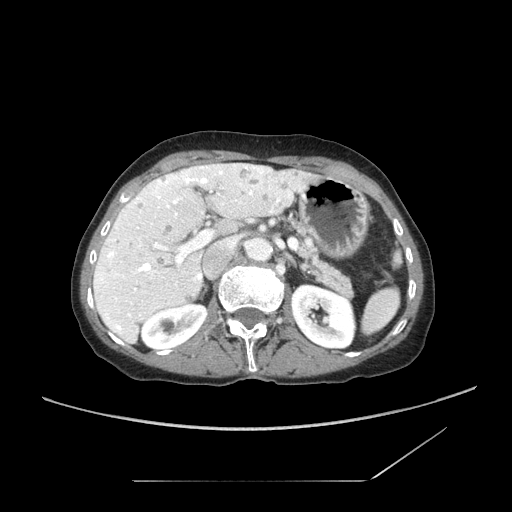

Computed tomography, Image size 512x512
Segmented structures:
* pancreas: 299:245:352:295